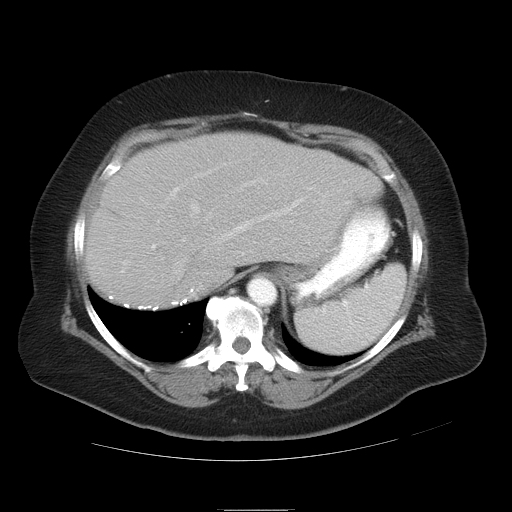
Abdomen | CT scan slice
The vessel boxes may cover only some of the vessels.
Hepatic vessel: [x1=174, y1=255, x2=184, y2=274], [x1=141, y1=255, x2=145, y2=256], [x1=150, y1=243, x2=156, y2=249], [x1=161, y1=205, x2=164, y2=206], [x1=194, y1=169, x2=212, y2=177], [x1=190, y1=202, x2=199, y2=215], [x1=166, y1=185, x2=183, y2=200], [x1=184, y1=288, x2=195, y2=298], [x1=157, y1=220, x2=159, y2=222], [x1=206, y1=213, x2=211, y2=219], [x1=213, y1=201, x2=295, y2=243].